Head. Slice 66 of 155. Image width 240 mm.
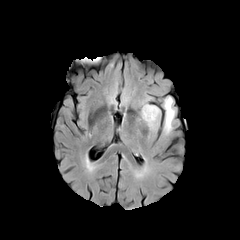
FLAIR MRI.
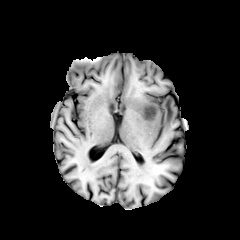
T1-weighted magnetic resonance.
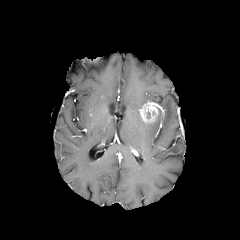
Post-contrast T1-weighted MR of the same slice.
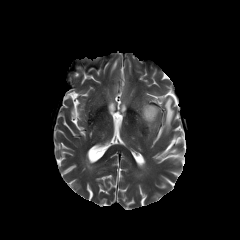
T2-weighted MRI.
<segmentation>
  <edema>[164, 96, 174, 133], [146, 107, 160, 128]</edema>
  <enhancing_tumor>[140, 103, 158, 122]</enhancing_tumor>
</segmentation>